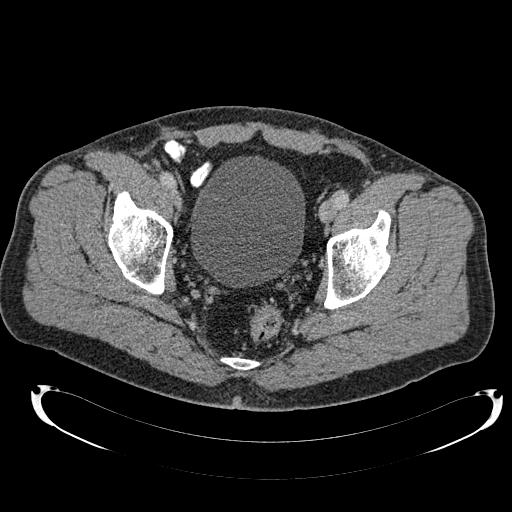
Lower abdomen. CT. 512x512.

urinary_bladder:
  - (191, 156, 305, 286)